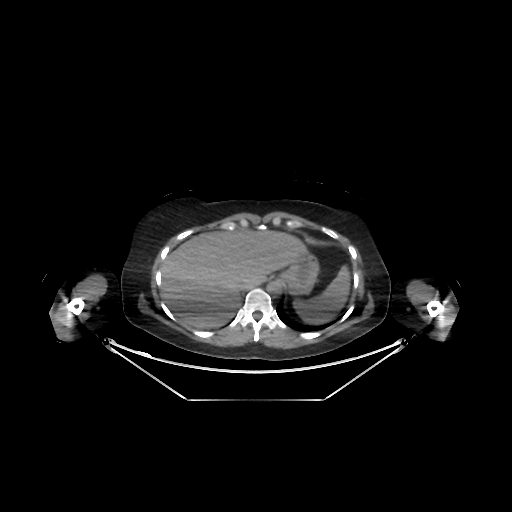
Liver, CT scan slice
liver: <box>159,224,306,330</box>